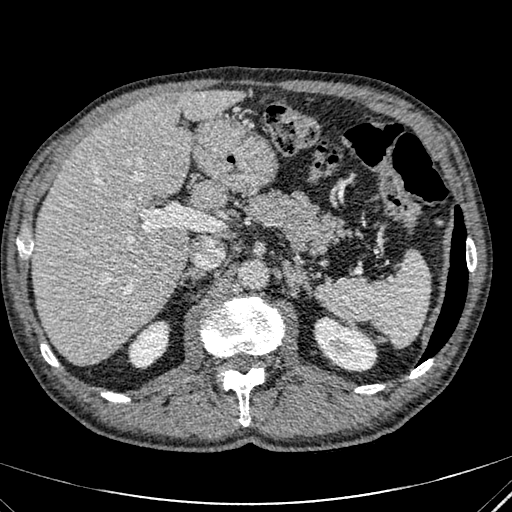

512x512 px; CT image
2 liver regions are bounded by x1=32 y1=91 x2=246 y2=363, x1=191 y1=181 x2=226 y2=208. The focal liver lesion appears at x1=157 y1=94 x2=180 y2=106. 2 kidney regions appear at x1=130 y1=323 x2=167 y2=366, x1=316 y1=319 x2=375 y2=369.